FLAIR MRI.
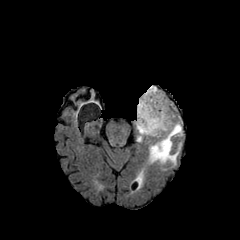
T1-weighted MRI.
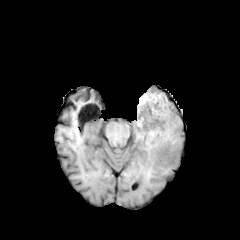
Post-contrast T1-weighted MRI.
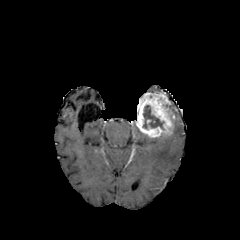
T2-weighted MR image.
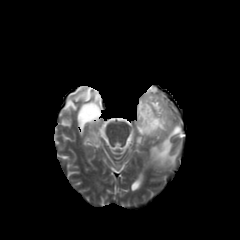
Annotated regions:
* edema: box(135, 121, 183, 188); box(136, 126, 147, 144)
* non-enhancing tumor core: box(143, 105, 164, 128)
* enhancing tumor: box(135, 90, 175, 137)